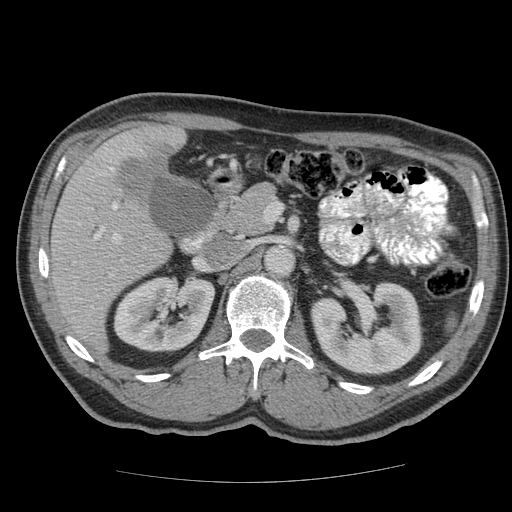
CT slice, Liver
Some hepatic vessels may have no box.
hepatic_vessel:
  - (93, 228, 104, 240)
  - (87, 208, 92, 210)
  - (109, 275, 111, 276)
  - (112, 204, 116, 209)
liver_tumor:
  - (119, 144, 174, 202)